Image size 512x512 | Abdomen | CT scan slice 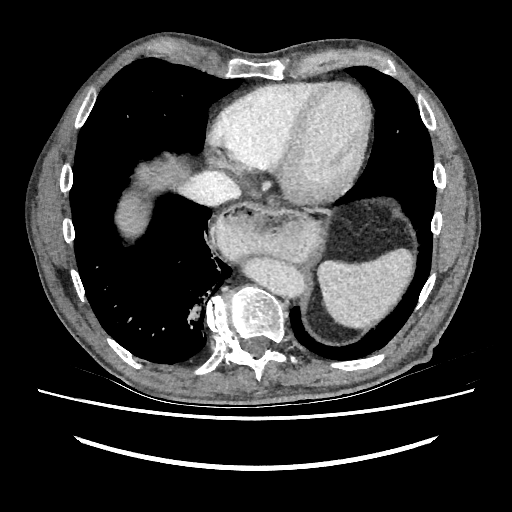 liver: rect(138, 153, 189, 189); rect(116, 197, 149, 236)